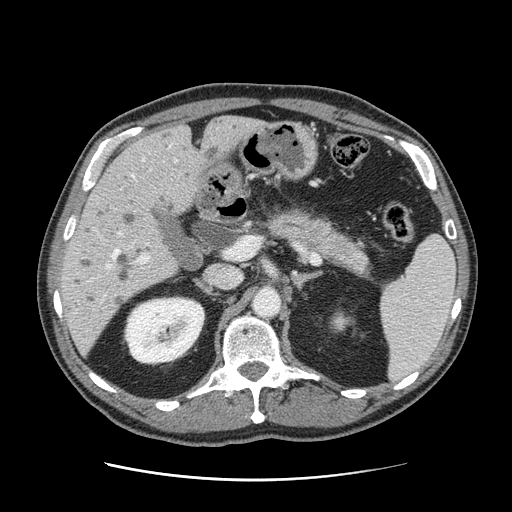 CT.
Findings:
* pancreas: 267,210,370,278